CT image; 512x512 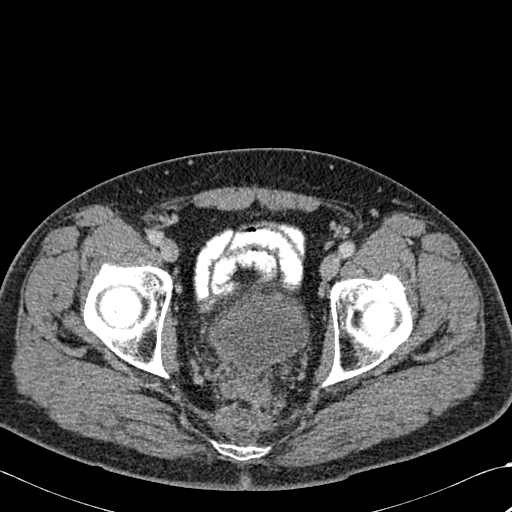
- bone: {"x1": 83, "y1": 264, "x2": 172, "y2": 377}, {"x1": 323, "y1": 273, "x2": 411, "y2": 385}, {"x1": 217, "y1": 444, "x2": 264, "y2": 460}